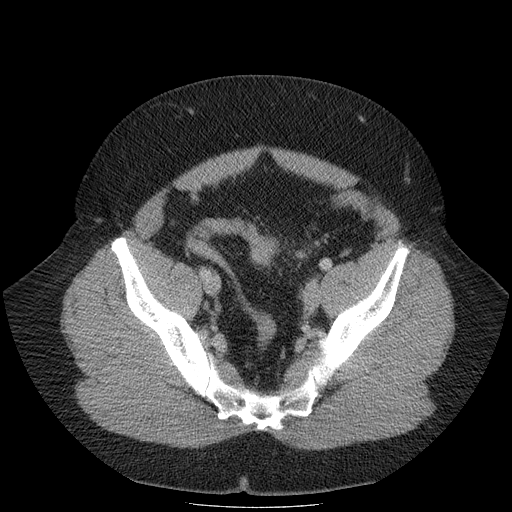 CT image. 512x512. <segmentation>
  <colon_tumor>(x1=250, y1=239, x2=275, y2=263)</colon_tumor>
</segmentation>